240x240. Brain.
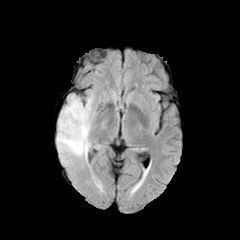
FLAIR MR image.
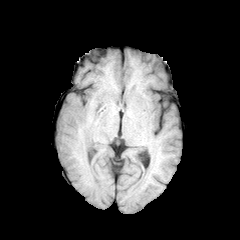
T1-weighted magnetic resonance.
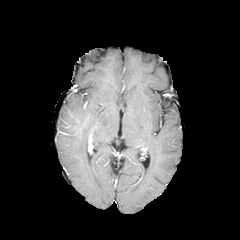
Post-contrast T1-weighted MRI.
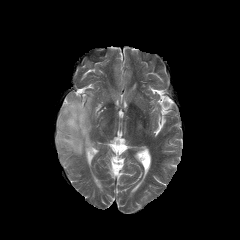
Same slice, T2-weighted MRI.
The edema is located at l=56, t=91, r=94, b=166.